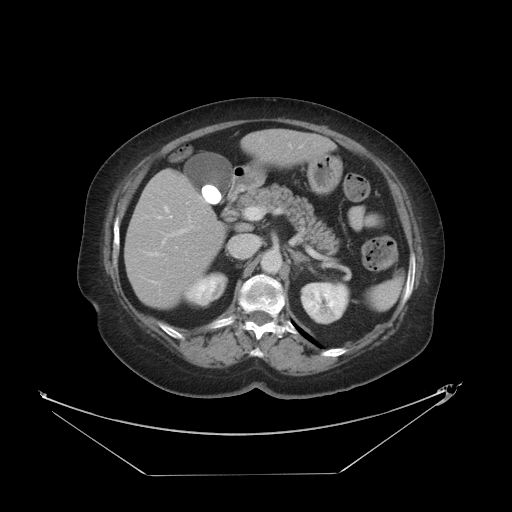
Abdomen. CT slice.
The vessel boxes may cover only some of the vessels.
<segmentation>
  <hepatic_vessel>x1=245, y1=207, x2=260, y2=219; x1=162, y1=226, x2=192, y2=243</hepatic_vessel>
</segmentation>